CT scan slice, Slice 226/247, 512x512 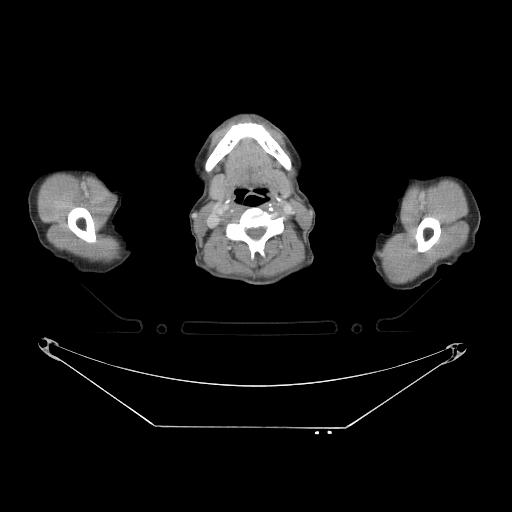

<segmentation>
  <bone>{"x1": 206, "y1": 123, "x2": 290, "y2": 171}, {"x1": 226, "y1": 208, "x2": 283, "y2": 254}, {"x1": 416, "y1": 217, "x2": 440, "y2": 251}, {"x1": 68, "y1": 207, "x2": 95, "y2": 242}</bone>
</segmentation>